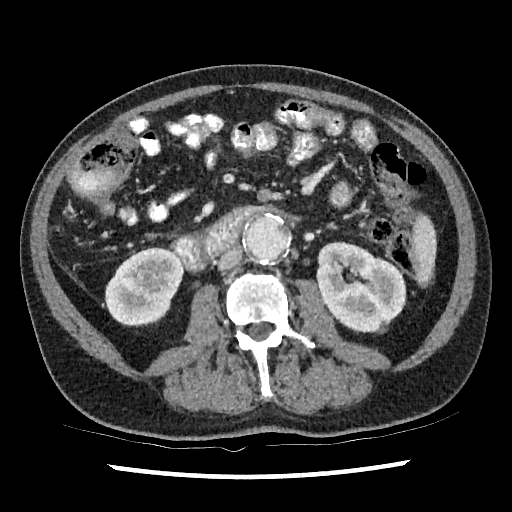

CT slice; Abdomen

* kidney: [106,248,183,324], [317,242,405,331]